Slice 69 of 155; Head; Field of view 240x240 mm
FLAIR MR image.
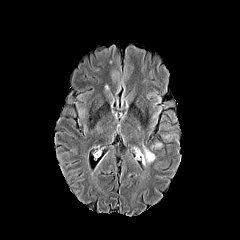
T1-weighted magnetic resonance.
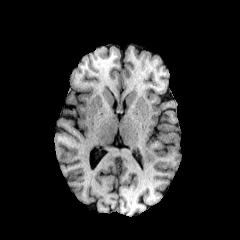
Post-contrast T1-weighted MRI.
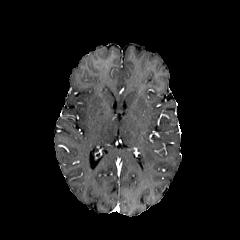
T2-weighted MR.
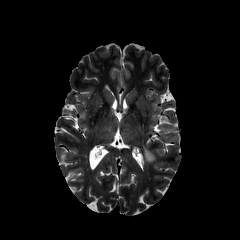
The edema is located at l=141, t=142, r=155, b=164.